FLAIR MRI.
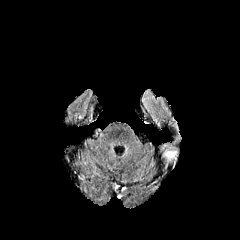
T1-weighted MR image.
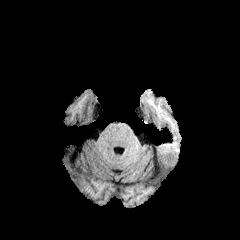
Post-contrast T1-weighted MR.
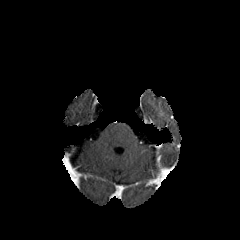
T2-weighted MRI.
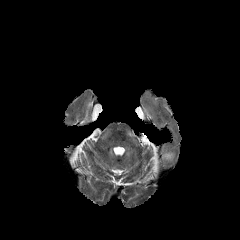
Head.
Findings:
- edema: [x1=162, y1=149, x2=177, y2=163]